Slice 108 of 155 | Field of view 240x240 mm | 240x240
FLAIR MRI.
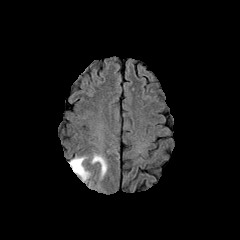
T1-weighted MR image.
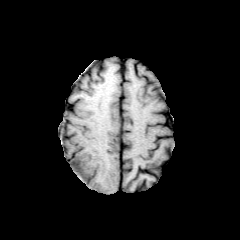
Post-contrast T1-weighted MR.
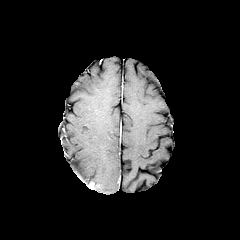
T2-weighted MR.
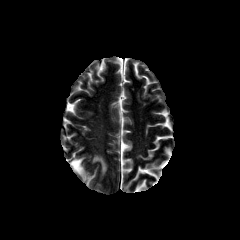
2 edema regions are located at box=[69, 156, 90, 181]; box=[91, 153, 107, 177].